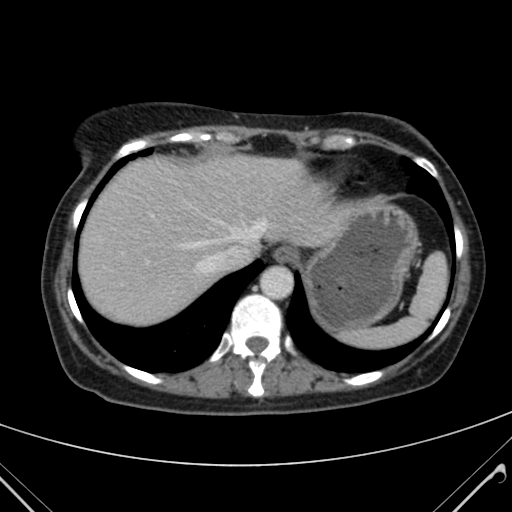

Computed tomography
liver:
  - [x1=78, y1=153, x2=345, y2=324]